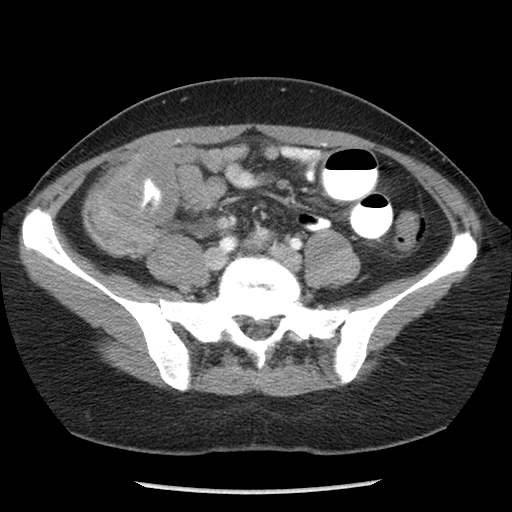
CT
Findings:
- colon tumor: <box>86,151,180,253</box>